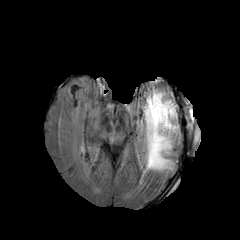
FLAIR MR image.
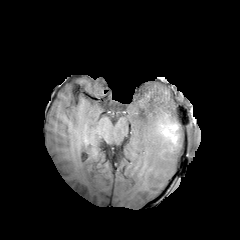
T1-weighted MR of the same slice.
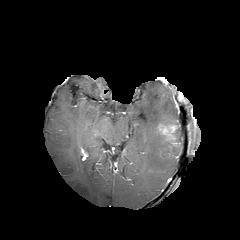
Post-contrast T1-weighted MR.
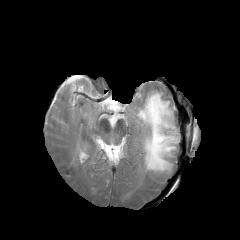
Same slice, T2-weighted MR image.
Enhancing tumor at box=[158, 124, 176, 143].
Non-enhancing tumor core at box=[171, 129, 178, 145].
Edema at box=[136, 87, 180, 175].